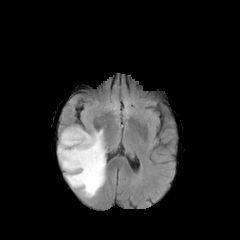
FLAIR MR image.
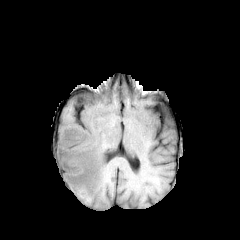
T1-weighted magnetic resonance.
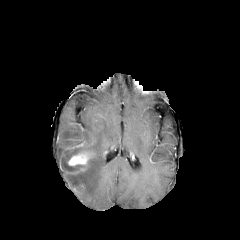
Same slice, post-contrast T1-weighted MR image.
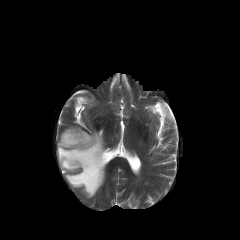
T2-weighted MRI.
Head.
Enhancing tumor: bounding box <bbox>67, 150, 94, 171</bbox>, <bbox>64, 142, 84, 150</bbox>.
Edema: bounding box <bbox>57, 127, 106, 197</bbox>.